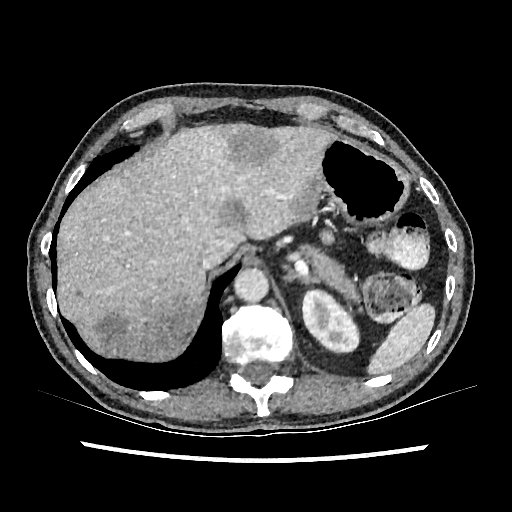

CT

Segmented structures:
- kidney: {"x1": 303, "y1": 291, "x2": 358, "y2": 351}
- hepatic lesion: {"x1": 289, "y1": 175, "x2": 318, "y2": 219}, {"x1": 217, "y1": 196, "x2": 254, "y2": 229}, {"x1": 220, "y1": 125, "x2": 278, "y2": 166}, {"x1": 92, "y1": 295, "x2": 200, "y2": 357}
- liver: {"x1": 124, "y1": 345, "x2": 162, "y2": 360}, {"x1": 60, "y1": 123, "x2": 336, "y2": 352}, {"x1": 108, "y1": 349, "x2": 123, "y2": 357}